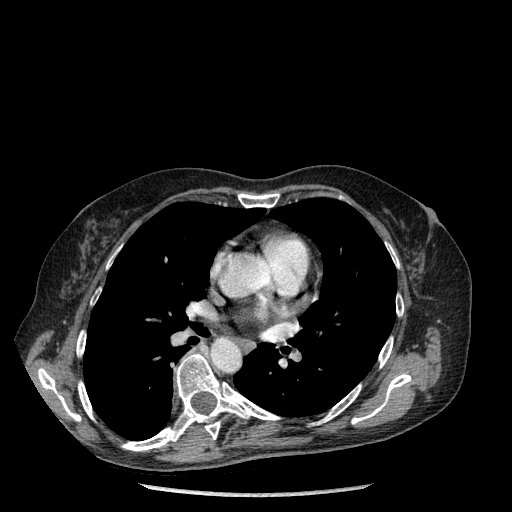

CT image. Image size 512x512.

2 lung regions are bounded by (83,202,264,440), (234,198,396,416). 11 bone regions are located at (313,384,361,425), (76,330,86,356), (238,193,279,207), (37,368,81,421), (385,242,399,268), (121,352,280,451), (78,381,94,419), (351,373,411,424), (106,247,120,268), (378,337,393,368), (396,294,403,316).